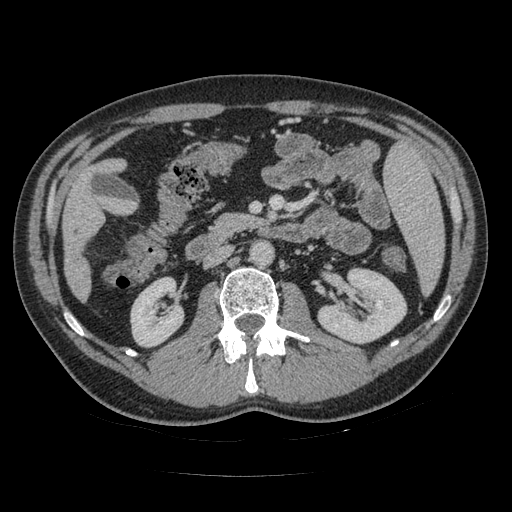

Abdomen, Image size 512x512, CT
{
  "pancreas": [
    "region(213, 213, 264, 238)"
  ]
}